FLAIR MR image.
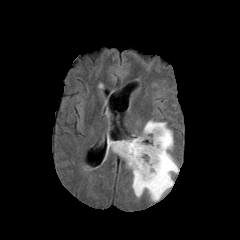
T1-weighted MR image.
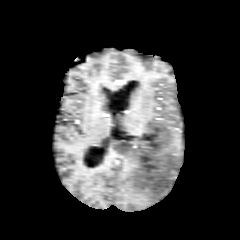
Post-contrast T1-weighted magnetic resonance.
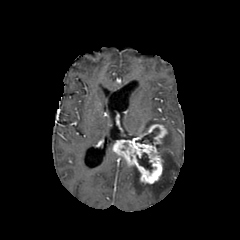
T2-weighted MR.
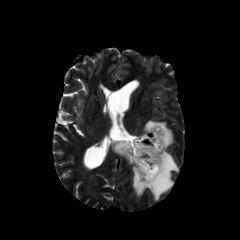
Image size 240x240.
Edema: x1=129 y1=119 x2=179 y2=201, x1=107 y1=134 x2=114 y2=151.
Enhancing tumor: x1=112 y1=124 x2=168 y2=184.
Non-enhancing tumor core: x1=136 y1=128 x2=159 y2=144, x1=137 y1=153 x2=153 y2=171.